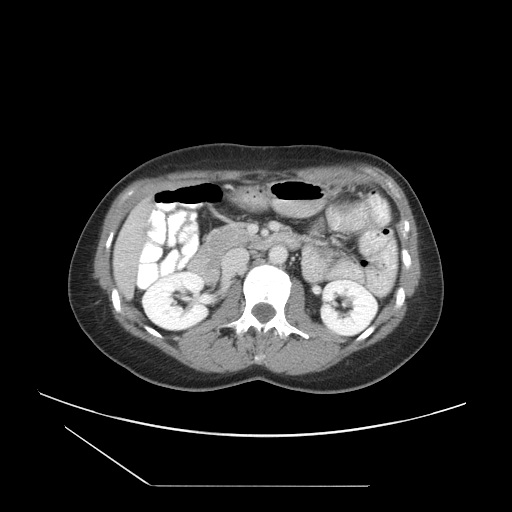

CT slice; Image size 512x512; Abdomen

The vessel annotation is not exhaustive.
Hepatic vessel: {"x1": 149, "y1": 218, "x2": 150, "y2": 221}, {"x1": 151, "y1": 210, "x2": 153, "y2": 214}, {"x1": 127, "y1": 225, "x2": 131, "y2": 227}.